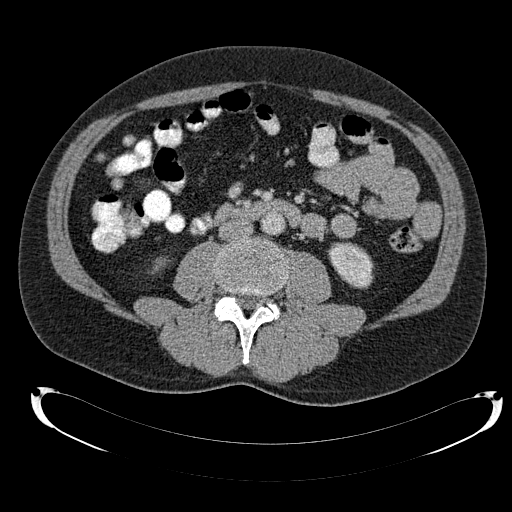
Computed tomography. Image size 512x512.
Kidney: bounding box l=329, t=244, r=372, b=287.